CT image, Pelvis
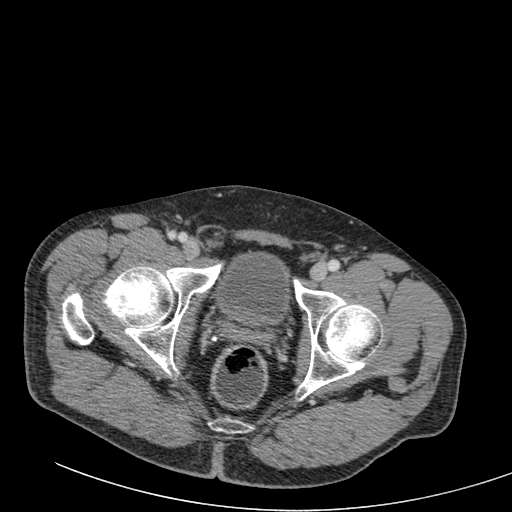
Urinary bladder: box=[212, 251, 291, 327].